240x240 px | Brain
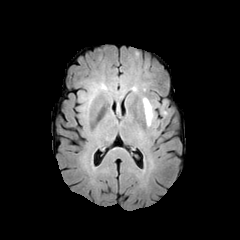
FLAIR MR.
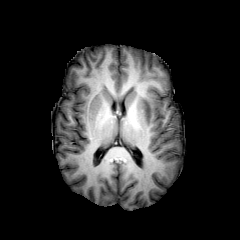
T1-weighted MR.
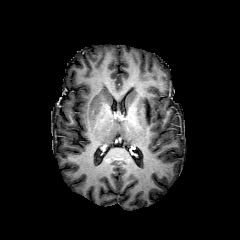
Post-contrast T1-weighted MR image.
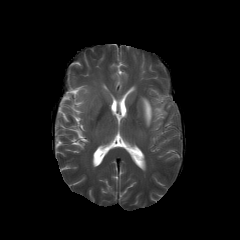
T2-weighted MRI.
Edema at region(142, 97, 158, 127).